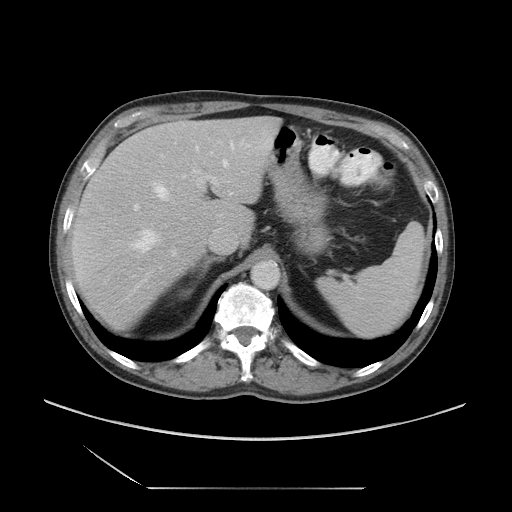

Liver | Computed tomography | Image size 512x512

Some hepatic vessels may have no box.
- hepatic vessel: 212:226:236:240, 230:142:233:148, 132:230:156:251, 198:175:216:187, 154:184:167:200, 230:192:231:194, 196:147:197:149, 223:160:227:166, 134:205:138:210, 192:170:200:172, 218:141:222:143, 240:140:249:146, 182:175:184:177, 173:252:174:254, 210:151:211:154
- liver tumor: 107:250:132:276